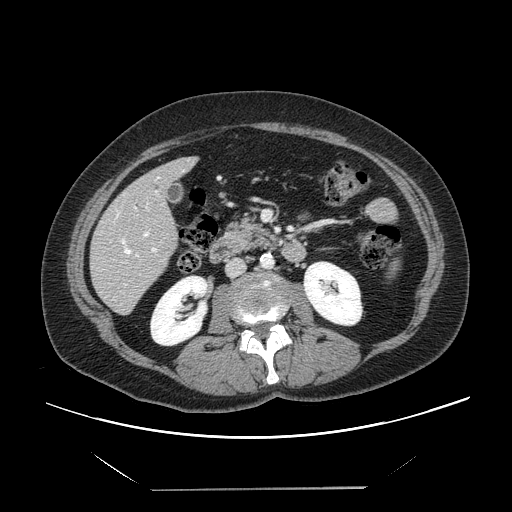
CT. 512x512 px. Abdomen.
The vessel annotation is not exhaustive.
Hepatic vessel — 151 246 157 252, 143 230 149 237, 120 238 138 257, 123 284 126 285, 155 191 157 194, 134 207 135 209, 147 203 147 209, 115 209 120 219.